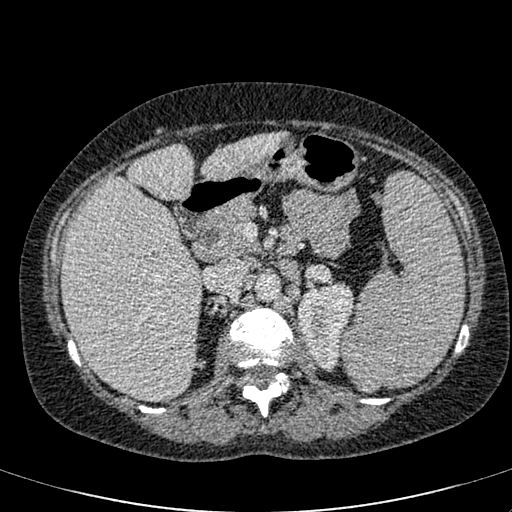

Image size 512x512. CT.

<segmentation>
  <liver>{"x1": 202, "y1": 133, "x2": 285, "y2": 180}, {"x1": 63, "y1": 145, "x2": 201, "y2": 400}</liver>
  <kidney>{"x1": 298, "y1": 284, "x2": 353, "y2": 368}</kidney>
</segmentation>